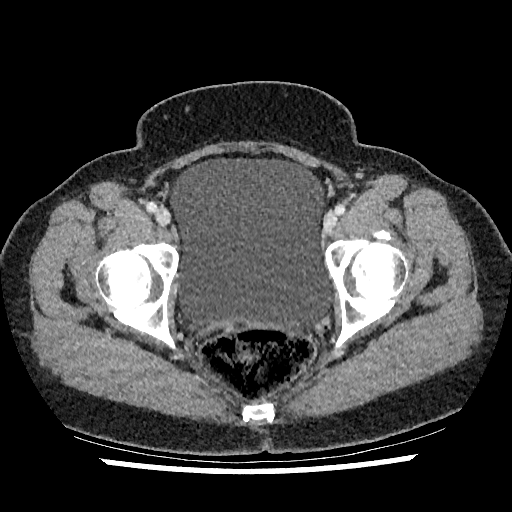

CT image
The urinary bladder is bounded by {"x1": 170, "y1": 158, "x2": 333, "y2": 332}.